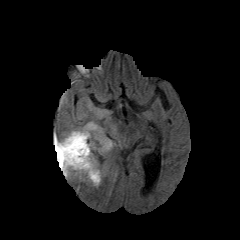
FLAIR magnetic resonance.
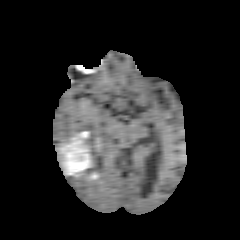
Same slice, T1-weighted MR.
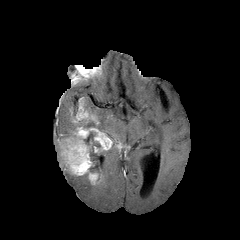
Post-contrast T1-weighted MRI.
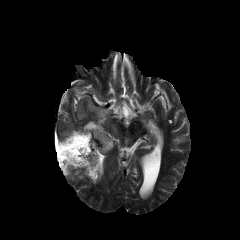
T2-weighted magnetic resonance of the same slice.
Edema: l=102, t=141, r=123, b=158; l=61, t=128, r=75, b=139; l=83, t=103, r=108, b=129; l=90, t=157, r=105, b=185; l=65, t=173, r=89, b=181.
Non-enhancing tumor core: l=54, t=138, r=61, b=165; l=83, t=132, r=102, b=173; l=83, t=122, r=101, b=130.
Enhancing tumor: l=57, t=126, r=113, b=183.